Head.
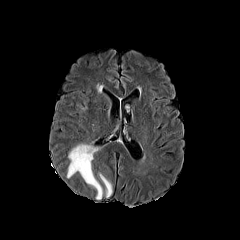
FLAIR MRI.
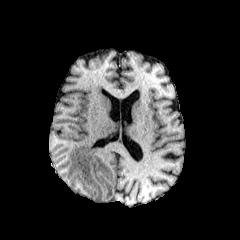
T1-weighted magnetic resonance of the same slice.
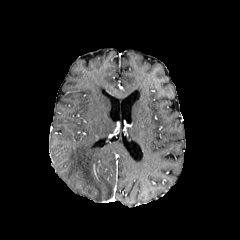
Same slice, post-contrast T1-weighted MR image.
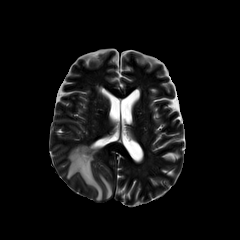
Same slice, T2-weighted MRI.
The edema is bounded by 67,144,111,199.